FLAIR magnetic resonance.
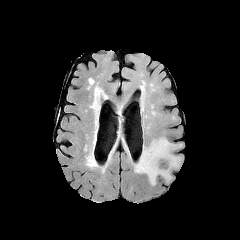
T1-weighted MRI.
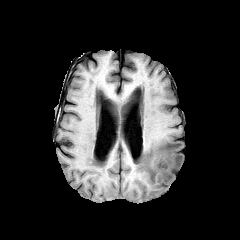
Post-contrast T1-weighted MR.
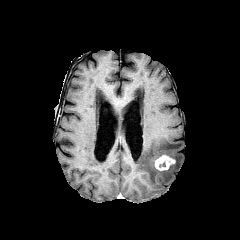
T2-weighted MR.
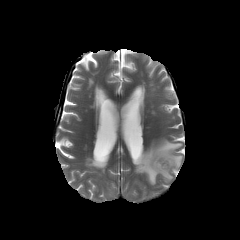
{"edema": ["134,137,182,185"], "enhancing_tumor": ["154,154,175,171"]}